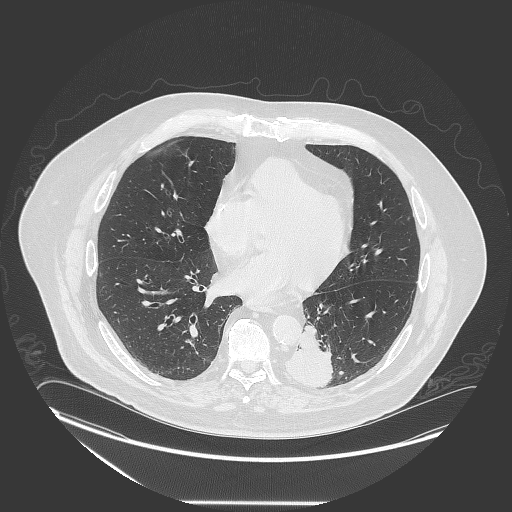 512x512. CT scan slice.

lung_tumor:
  - <bbox>286, 320, 334, 388</bbox>